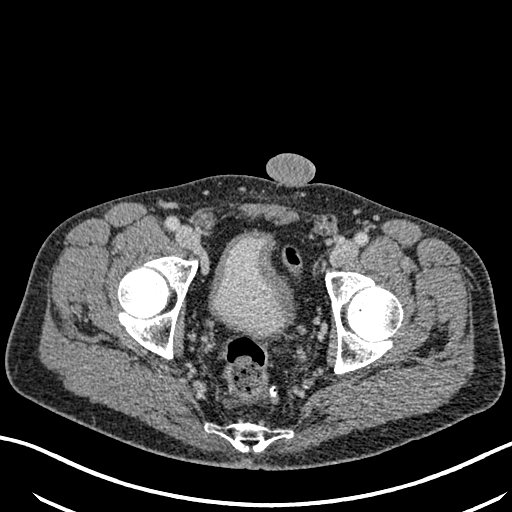

CT slice | Pelvis | 512x512 px
Urinary bladder at l=213, t=234, r=285, b=334.